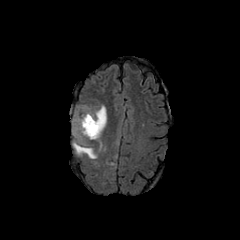
FLAIR MRI.
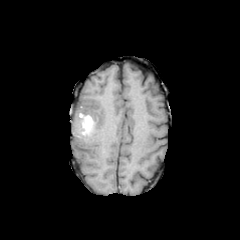
Same slice, T1-weighted MR.
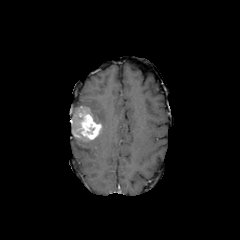
Same slice, post-contrast T1-weighted magnetic resonance.
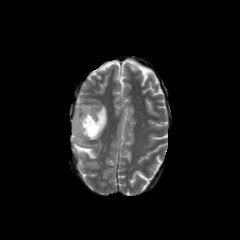
Same slice, T2-weighted MR.
Image size 240x240
The edema is located at (x1=72, y1=104, x2=107, y2=158). The enhancing tumor lies within (x1=71, y1=106, x2=103, y2=141).